Field of view 240 mm wide, 1.00 mm slice spacing; Brain; 240x240
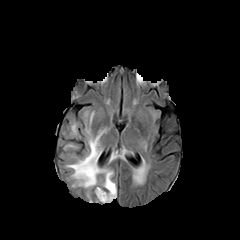
FLAIR MRI.
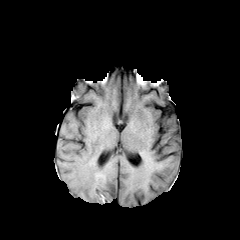
Same slice, T1-weighted MRI.
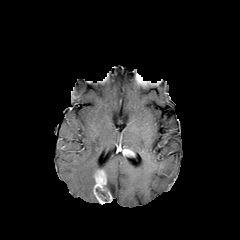
Same slice, post-contrast T1-weighted magnetic resonance.
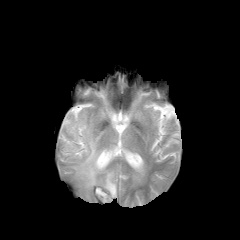
Same slice, T2-weighted MR image.
enhancing_tumor:
  - l=95, t=169, r=106, b=190
edema:
  - l=65, t=122, r=116, b=198
  - l=109, t=151, r=125, b=162
non-enhancing_tumor_core:
  - l=102, t=178, r=111, b=192
  - l=95, t=187, r=113, b=201